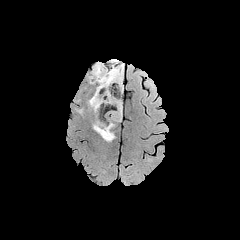
FLAIR MR.
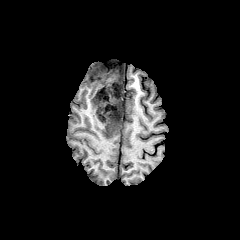
T1-weighted MRI.
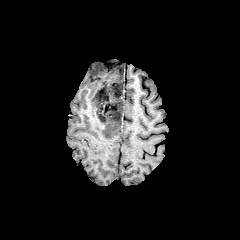
Post-contrast T1-weighted MR of the same slice.
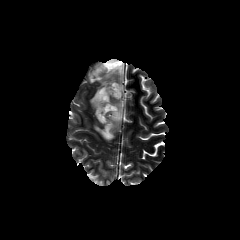
T2-weighted MR image.
non-enhancing tumor core: (90, 63, 121, 93), (94, 90, 109, 109), (111, 108, 121, 121) | edema: (93, 108, 122, 141), (88, 80, 122, 113), (89, 63, 105, 78), (114, 76, 122, 91)